240x240 px
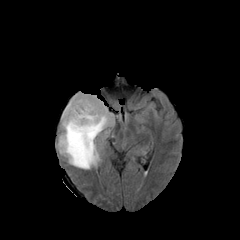
FLAIR MR.
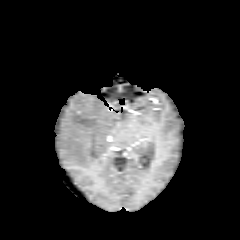
T1-weighted MR image of the same slice.
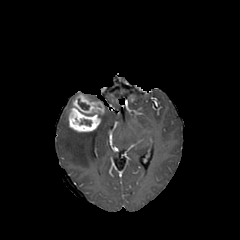
Post-contrast T1-weighted magnetic resonance.
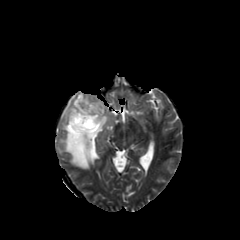
T2-weighted MR.
Annotated regions:
* enhancing tumor: x1=64, y1=92, x2=104, y2=131
* edema: x1=58, y1=107, x2=114, y2=169
* non-enhancing tumor core: x1=78, y1=100, x2=89, y2=109; x1=80, y1=119, x2=91, y2=126